CT | 512x512

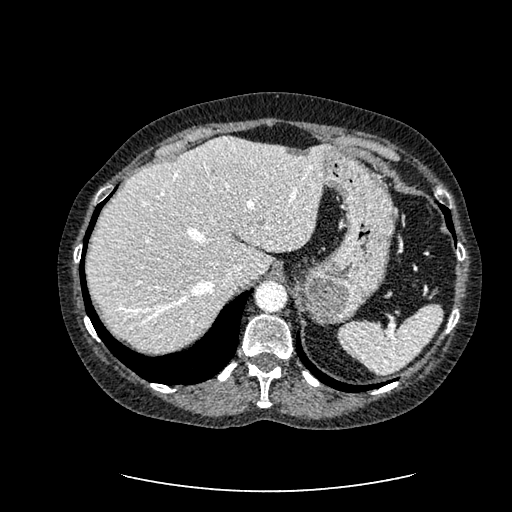 liver lesion: (285,147,310,156) | liver: (86,137,330,350)